CT image, Liver
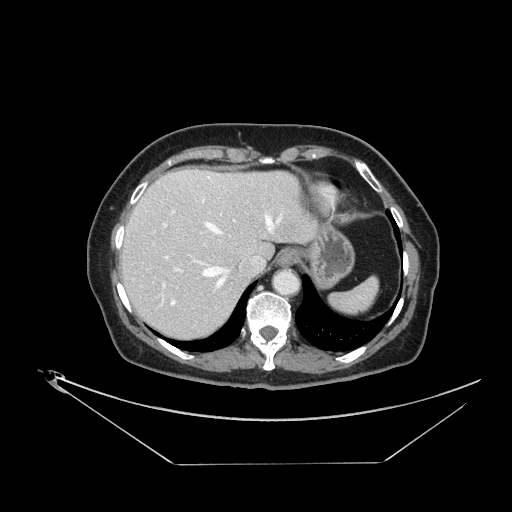

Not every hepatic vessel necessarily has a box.
Hepatic vessel at l=174, t=268, r=181, b=271; l=171, t=299, r=175, b=305; l=279, t=216, r=280, b=219; l=249, t=256, r=263, b=270; l=266, t=214, r=273, b=229; l=239, t=264, r=241, b=266; l=162, t=223, r=166, b=227; l=204, t=220, r=222, b=234; l=202, t=197, r=204, b=202; l=201, t=264, r=229, b=288; l=165, t=256, r=168, b=258; l=172, t=210, r=174, b=213; l=163, t=284, r=164, b=287.